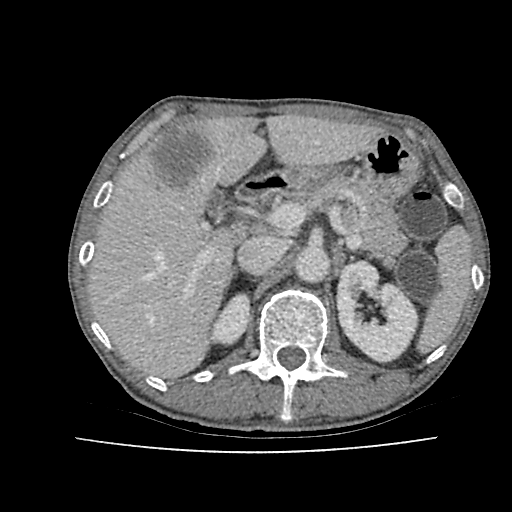
CT slice
The focal liver lesion is at [145, 126, 215, 191]. The liver lies within [90, 116, 378, 376]. 2 kidney regions appear at [214, 296, 248, 341], [338, 262, 416, 360].